CT, 512x512
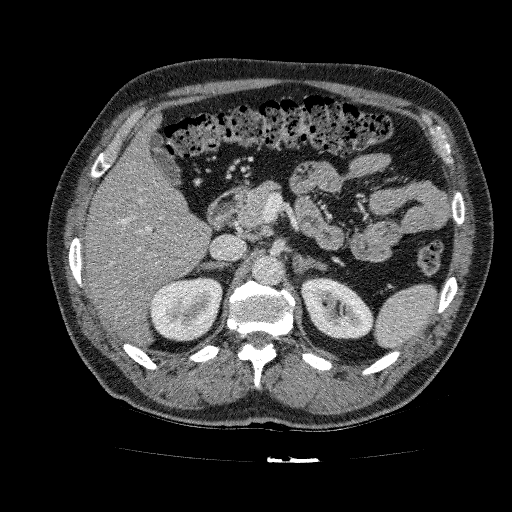 Kidney at <box>150,278,221,340</box>, <box>302,279,372,337</box>.
Liver at <box>84,113,212,346</box>.